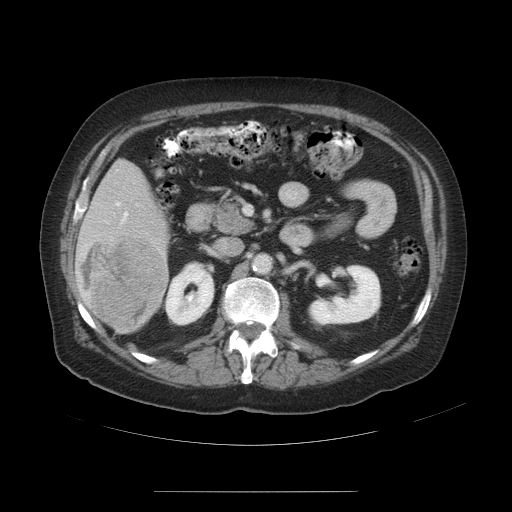
CT slice
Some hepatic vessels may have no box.
The liver tumor appears at 79, 235, 167, 331. 4 hepatic vessel regions appear at 78, 253, 85, 259; 116, 202, 119, 205; 106, 221, 109, 223; 120, 212, 127, 223.